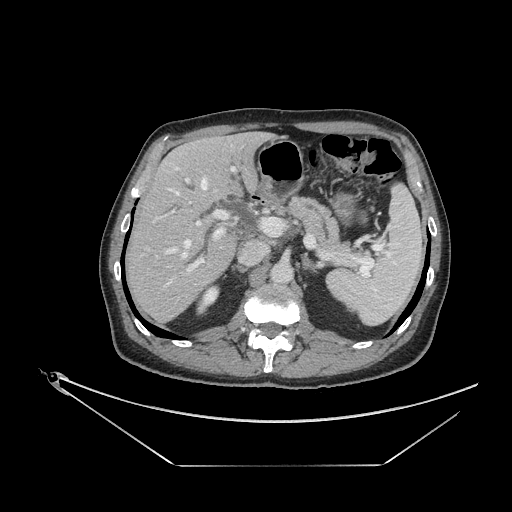
CT image

Pancreas at box=[288, 196, 368, 256].